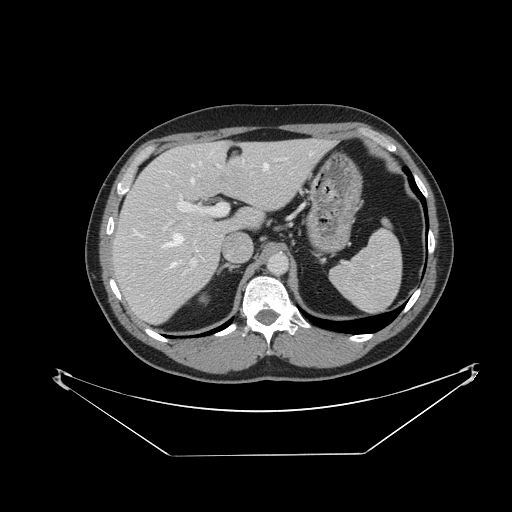

Computed tomography
<segmentation>
  <spleen>331,220,401,314</spleen>
</segmentation>